CT slice

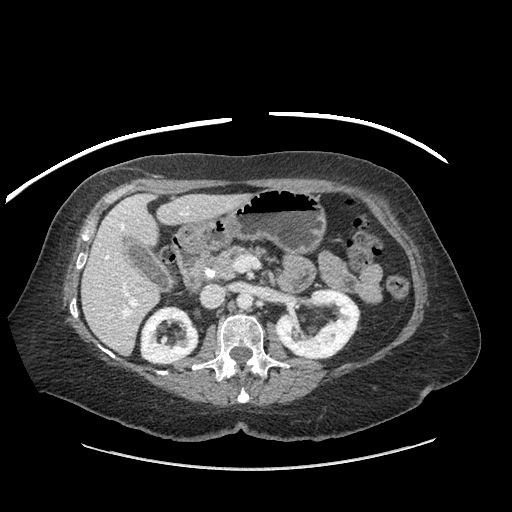 The pancreas lies within box=[188, 247, 273, 287].